CT slice. Slice 110 of 164. Image size 512x512.
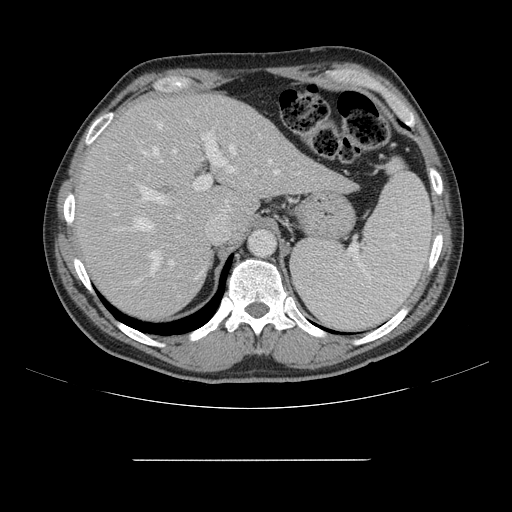
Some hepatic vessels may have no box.
Annotated regions:
- hepatic vessel (principal 15 of 22): left=194, top=174, right=212, bottom=189; left=227, top=166, right=235, bottom=172; left=168, top=260, right=173, bottom=266; left=140, top=186, right=163, bottom=202; left=172, top=149, right=176, bottom=153; left=155, top=122, right=162, bottom=128; left=150, top=251, right=161, bottom=275; left=230, top=146, right=235, bottom=154; left=274, top=170, right=278, bottom=174; left=142, top=151, right=148, bottom=155; left=153, top=147, right=158, bottom=155; left=198, top=158, right=202, bottom=160; left=135, top=218, right=153, bottom=230; left=201, top=133, right=226, bottom=166; left=177, top=215, right=182, bottom=219